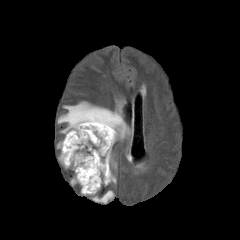
FLAIR MR image.
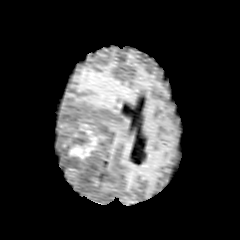
T1-weighted MR.
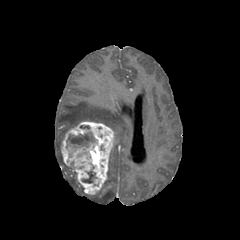
Post-contrast T1-weighted MR.
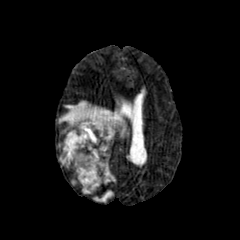
T2-weighted magnetic resonance.
The non-enhancing tumor core is bounded by bbox=[69, 135, 93, 144]. 3 edema regions appear at bbox=[104, 157, 116, 185]; bbox=[58, 101, 128, 138]; bbox=[91, 190, 113, 203]. The enhancing tumor lies within bbox=[60, 120, 115, 195].